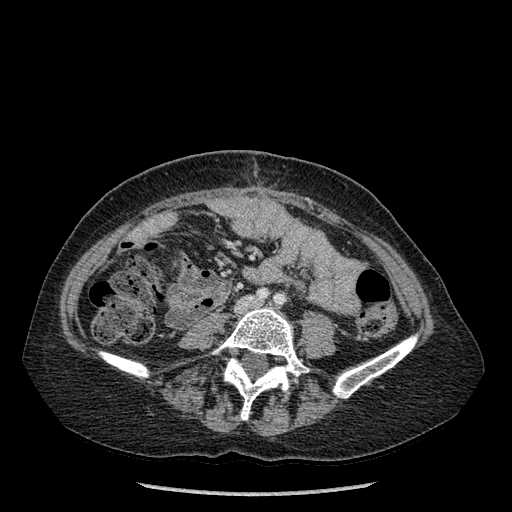
Image size 512x512. Computed tomography.

<segmentation>
  <bone>left=99, top=351, right=148, bottom=377; left=333, top=334, right=417, bottom=398; left=214, top=306, right=308, bottom=419</bone>
</segmentation>